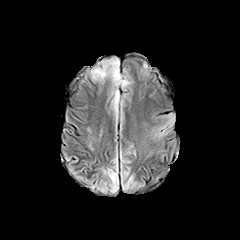
FLAIR MR image.
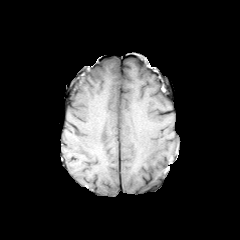
T1-weighted magnetic resonance.
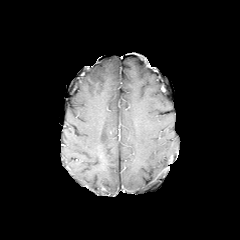
Same slice, post-contrast T1-weighted MR image.
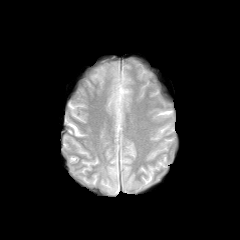
T2-weighted magnetic resonance of the same slice.
The edema appears at <bbox>108, 167, 118, 191</bbox>.